CT image. Slice 512 of 605. Thorax.

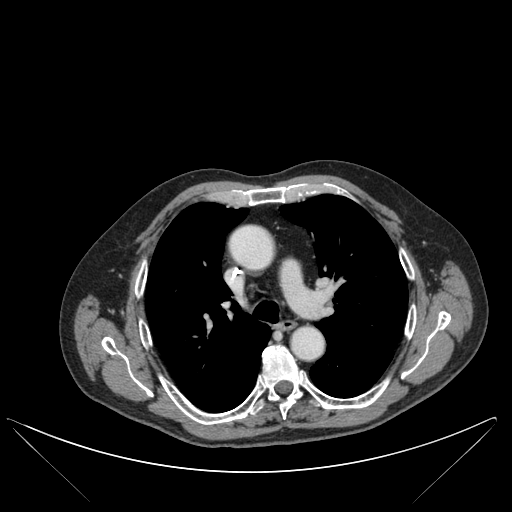

lung:
  - 280,194,407,397
  - 146,202,278,412
bone:
  - 400,249,413,278
  - 135,261,146,296
  - 405,305,416,338
  - 139,320,151,346
  - 101,337,152,396
  - 159,346,388,424
  - 238,186,291,205
  - 401,311,450,378